Computed tomography | Field of view 379 mm wide, 2.50 mm slice spacing
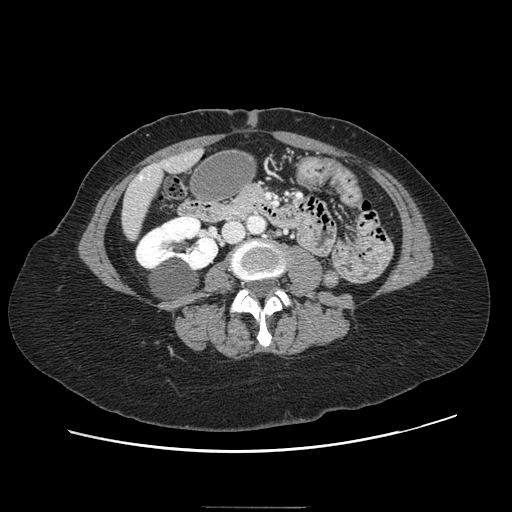 Pancreas at 235:185:264:212.